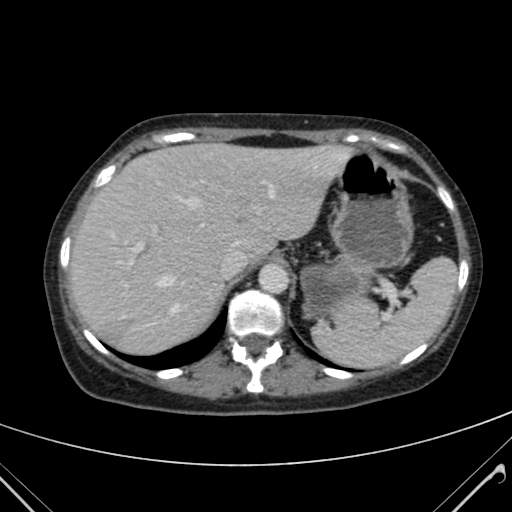

512x512; Liver; CT scan slice
The liver is located at (70, 143, 351, 353).